Slice 68 of 155, Head
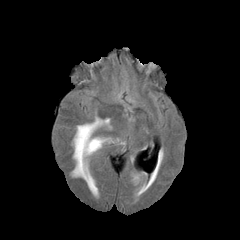
FLAIR MR image.
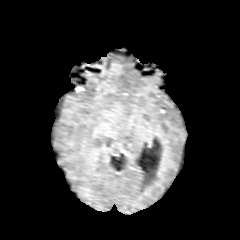
Same slice, T1-weighted MR.
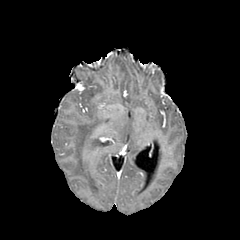
Post-contrast T1-weighted MR of the same slice.
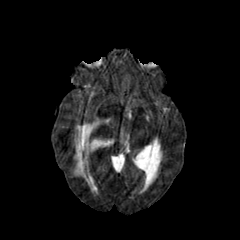
Same slice, T2-weighted magnetic resonance.
Segmented structures:
* enhancing tumor: [x1=82, y1=147, x2=92, y2=162]
* edema: [x1=73, y1=117, x2=109, y2=194]